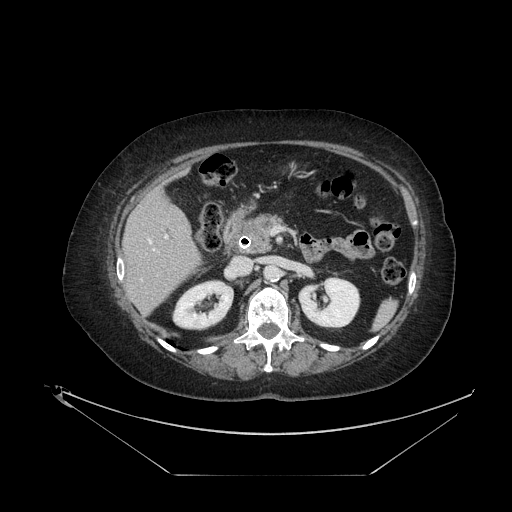

CT slice. 512x512.
Pancreatic tumor = 242 224 265 237.
Pancreas = 231 214 283 255.